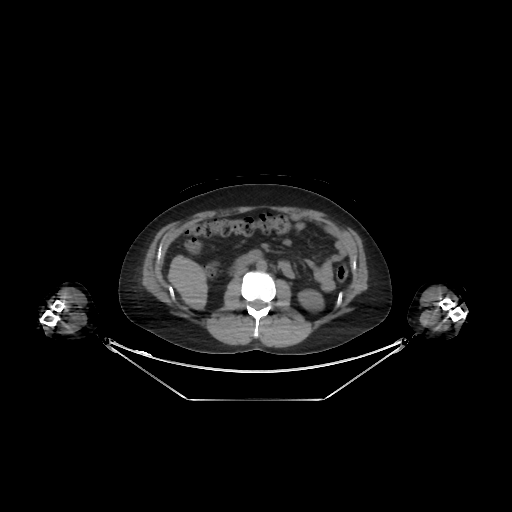 CT scan slice | Abdomen | 512x512

The kidney is bounded by <bbox>297, 289, 323, 313</bbox>. The liver lies within <bbox>168, 255, 209, 309</bbox>.